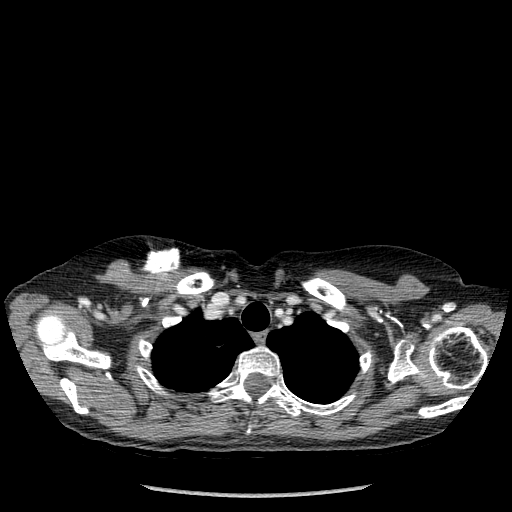 CT scan slice

bone: 208, 346, 355, 416; 175, 272, 213, 296; 162, 316, 181, 327; 324, 312, 349, 332; 302, 278, 348, 312; 59, 378, 88, 413; 360, 351, 371, 372; 388, 325, 487, 389; 34, 311, 110, 368; 136, 365, 165, 394; 418, 396, 468, 417; 138, 339, 152, 358 | lung: 151, 302, 269, 392; 266, 311, 358, 403